Slice index 56; Head
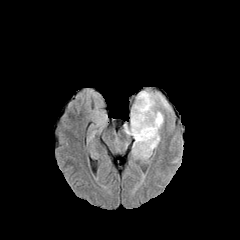
FLAIR MR.
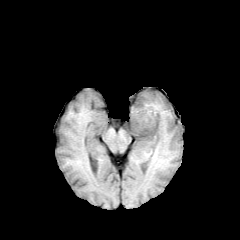
Same slice, T1-weighted magnetic resonance.
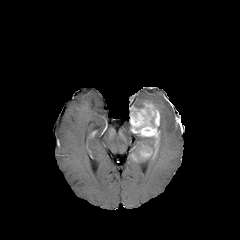
Post-contrast T1-weighted MR.
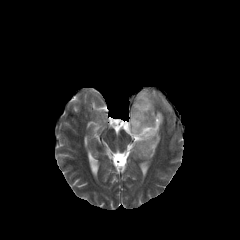
Same slice, T2-weighted magnetic resonance.
<segmentation>
  <edema>(134,89,172,113), (123,123,160,162), (158,110,164,130)</edema>
  <enhancing_tumor>(129,103,159,136), (140,145,152,158)</enhancing_tumor>
  <non-enhancing_tumor_core>(135,143,154,154), (133,100,152,109)</non-enhancing_tumor_core>
</segmentation>